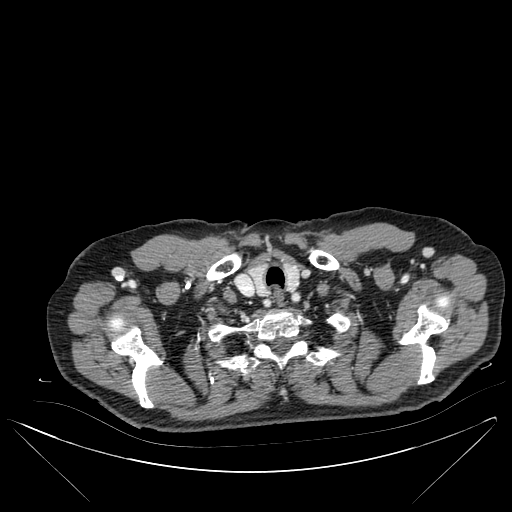

Image size 512x512, CT slice
5 bone regions are located at l=114, t=325, r=159, b=408; l=400, t=307, r=446, b=383; l=308, t=251, r=335, b=269; l=203, t=305, r=354, b=375; l=208, t=256, r=239, b=279.